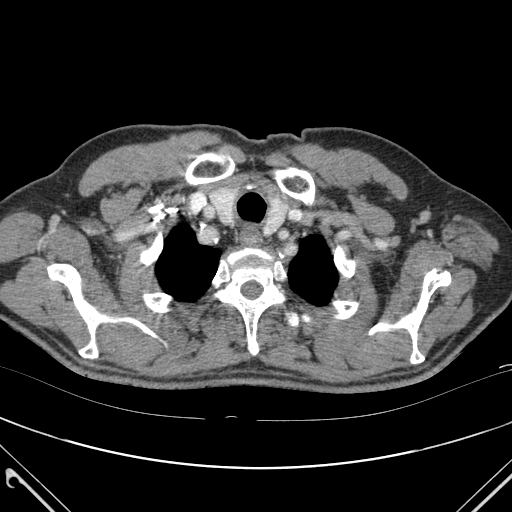

CT scan slice.

Segmented structures:
• lung: 288 235 337 305, 155 224 220 301
• bone: 47 264 156 358, 333 301 358 318, 289 315 297 325, 143 293 170 312, 369 269 450 363, 141 232 162 265, 277 168 314 203, 185 153 234 184, 334 246 355 277, 149 204 177 227, 212 248 285 354